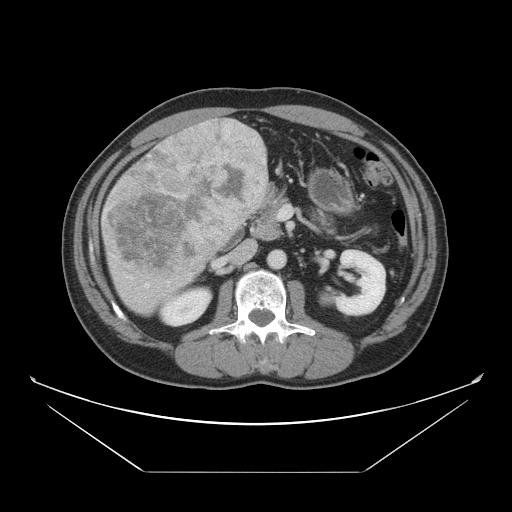
CT slice

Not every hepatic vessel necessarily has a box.
Findings:
* hepatic vessel: region(144, 283, 149, 287); region(123, 272, 132, 279); region(109, 253, 118, 259)
* liver tumor: region(106, 119, 267, 279)